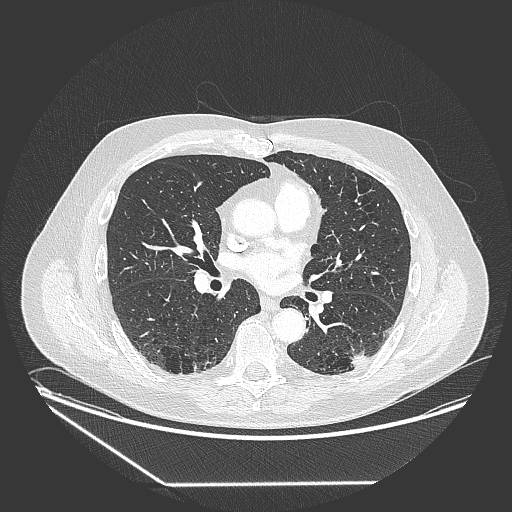
CT | 512x512
Segmented structures:
- lung tumor: (left=350, top=351, right=370, bottom=368)